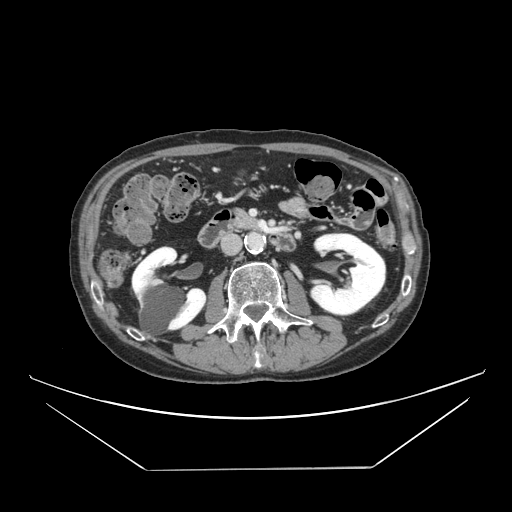
CT scan slice

The pancreas is at (230,208,254,230).